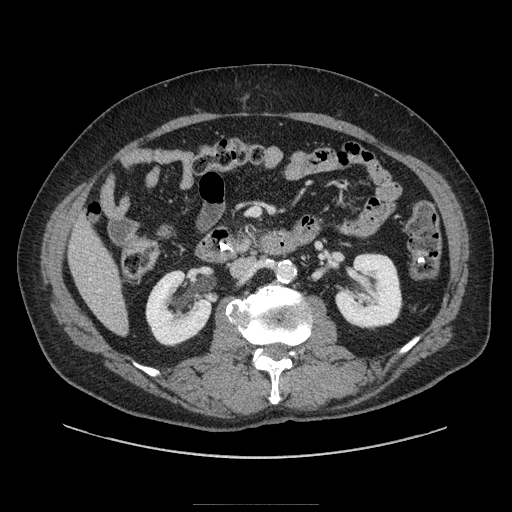
Computed tomography | 512x512 px

The pancreas is at box=[235, 223, 260, 253].